Image size 512x512. Slice index 513. CT image.

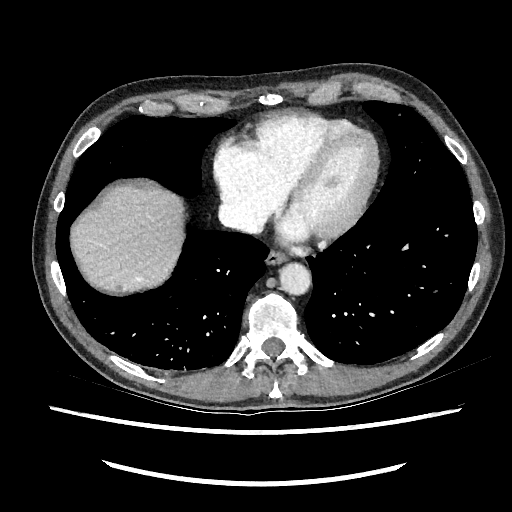

The liver lies within 71,186,183,289.